Abdomen, CT slice, Field of view 449 mm wide, 5.00 mm slice spacing 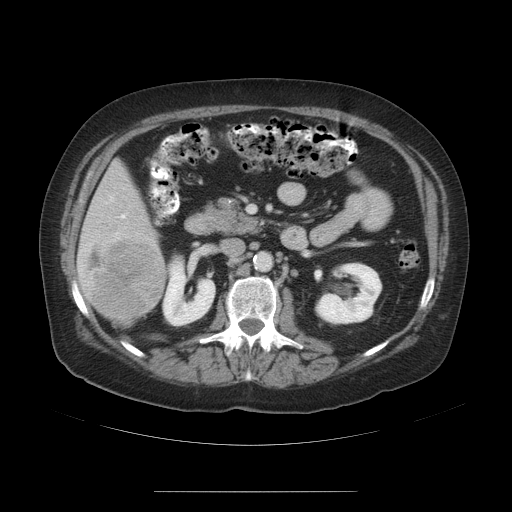 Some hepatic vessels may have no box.
The liver tumor lies within 78, 235, 165, 316. 4 hepatic vessel regions are bounded by 81, 249, 83, 251; 110, 196, 113, 201; 119, 213, 127, 218; 116, 233, 117, 234.